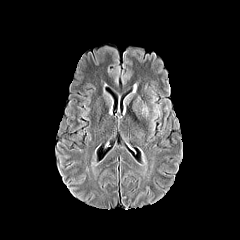
FLAIR MR.
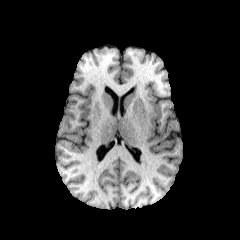
T1-weighted MR.
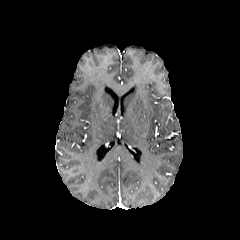
Post-contrast T1-weighted MR image of the same slice.
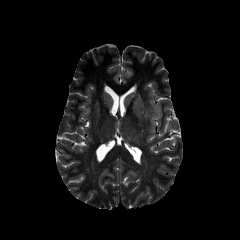
T2-weighted magnetic resonance of the same slice.
The edema is at box(140, 97, 161, 130).